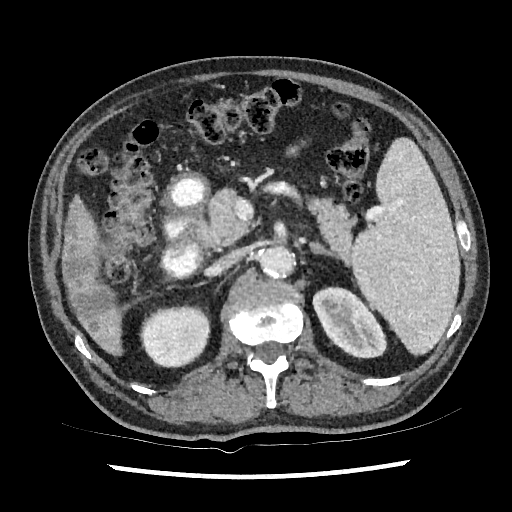 CT scan slice | Liver
Liver at <box>81,298,121,353</box>, <box>68,269,110,301</box>, <box>64,236,72,258</box>, <box>67,197,100,263</box>.
Kidney at <box>142,307,209,366</box>, <box>313,288,385,357</box>.
Hepatic lesion at <box>72,205,79,212</box>, <box>72,286,112,332</box>, <box>64,217,98,285</box>.